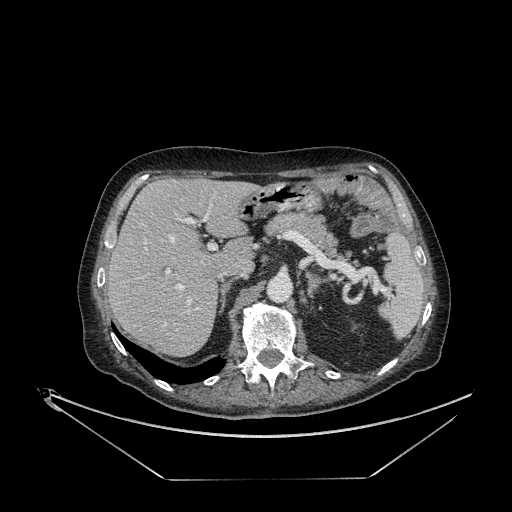 Liver. CT scan slice.

* liver: l=108, t=179, r=259, b=356